FLAIR magnetic resonance.
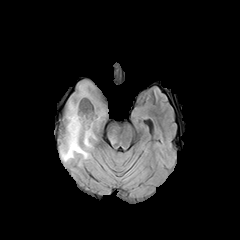
T1-weighted MRI.
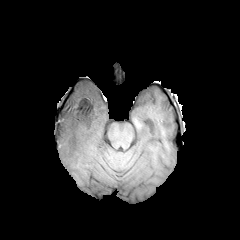
Post-contrast T1-weighted magnetic resonance.
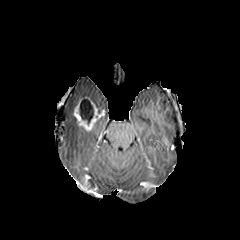
T2-weighted MR image.
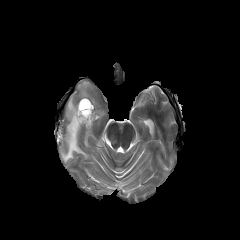
enhancing tumor: box(73, 104, 103, 129) | non-enhancing tumor core: box(74, 98, 97, 123) | edema: box(60, 84, 101, 166)